Image size 240x240
FLAIR magnetic resonance.
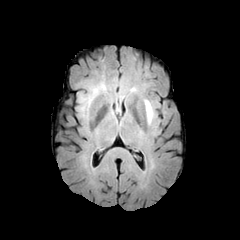
T1-weighted MRI.
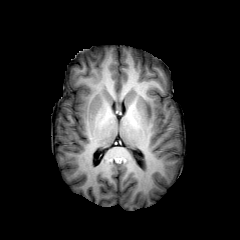
Post-contrast T1-weighted magnetic resonance.
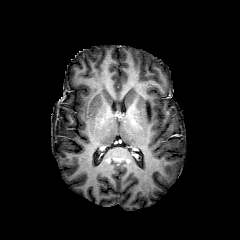
T2-weighted MR.
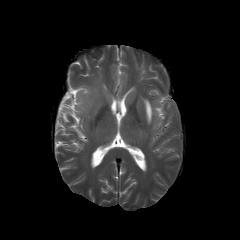
edema: bbox=[144, 98, 153, 124]